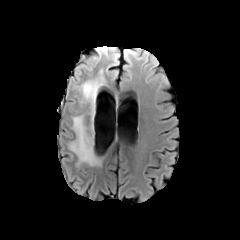
FLAIR MR image.
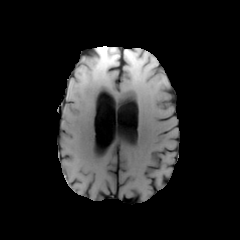
T1-weighted MR of the same slice.
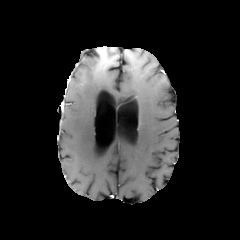
Same slice, post-contrast T1-weighted MR image.
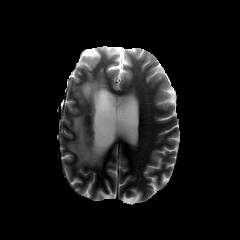
T2-weighted MR.
Head | 240x240 px
2 edema regions are bounded by rect(122, 51, 139, 75); rect(69, 54, 118, 166). The non-enhancing tumor core is located at rect(92, 53, 103, 63). 2 enhancing tumor regions are located at rect(109, 48, 117, 63); rect(97, 48, 107, 57).